FLAIR MR image.
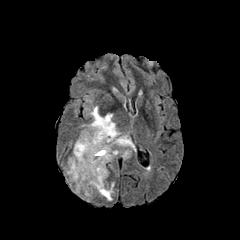
T1-weighted MRI.
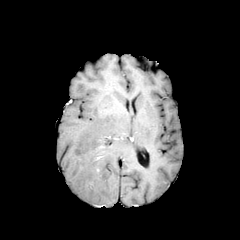
Post-contrast T1-weighted magnetic resonance.
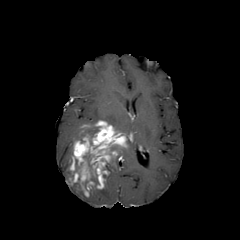
T2-weighted MR image.
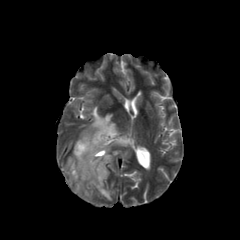
Findings:
* edema: 128,137,136,151; 92,182,114,200; 66,157,71,177; 74,183,82,194; 85,106,117,129; 121,148,130,159
* non-enhancing tumor core: 83,153,91,170; 70,159,78,180; 82,172,99,190; 80,127,99,137
* enhancing tumor: 69,120,127,188